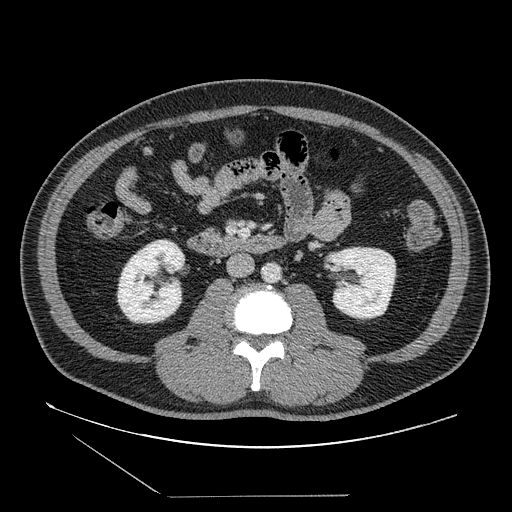
Computed tomography.

The pancreas appears at (197,227,240,256).